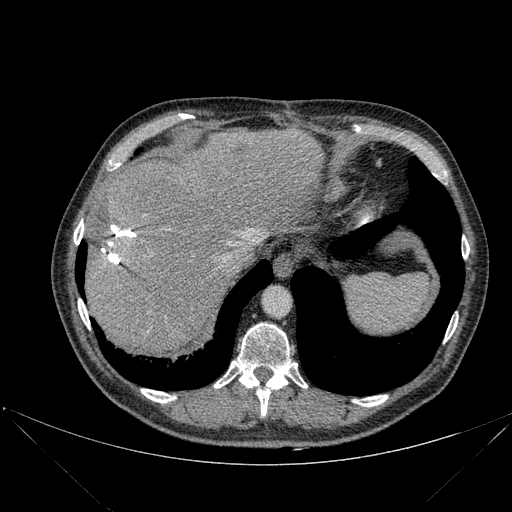
CT slice.
Segmented structures:
* lung: (75, 241, 86, 297), (291, 157, 464, 395), (94, 260, 272, 390)
* bone: (78, 299, 90, 329), (73, 220, 83, 244), (462, 235, 469, 258), (214, 323, 307, 415), (353, 395, 387, 406), (444, 317, 457, 342), (109, 160, 120, 169), (141, 389, 175, 403)
* liver: (244, 242, 251, 267), (84, 130, 324, 354)